FLAIR MR.
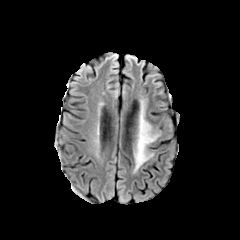
T1-weighted MR.
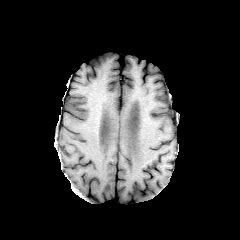
Post-contrast T1-weighted magnetic resonance.
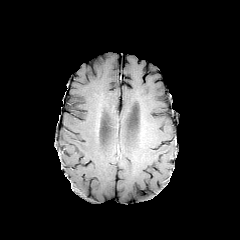
T2-weighted MRI.
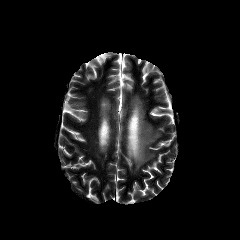
Brain
{"edema": ["[x1=133, y1=100, x2=159, y2=170]"]}